CT image

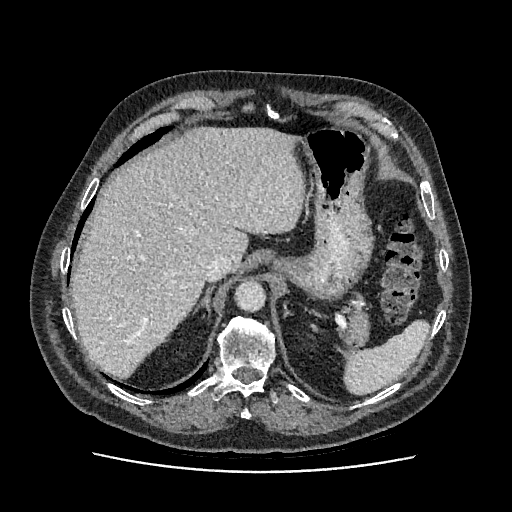
liver:
  - rect(72, 128, 303, 377)